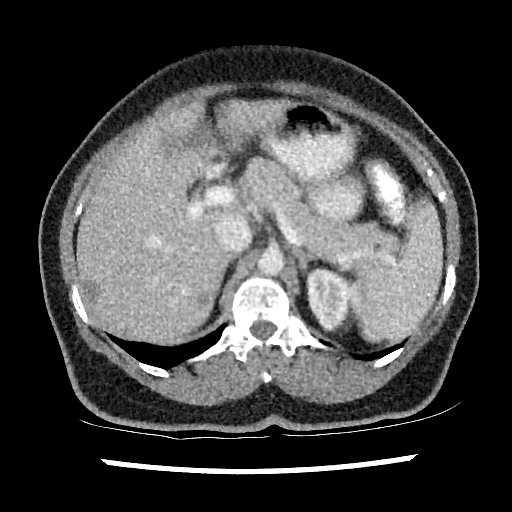

Liver, CT scan slice, 512x512 px
• hepatic lesion: 84,281,100,300; 199,295,209,303; 188,127,212,146
• liver: 77,102,231,341; 219,101,290,145
• kidney: 308,270,360,328